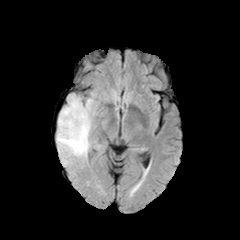
FLAIR magnetic resonance.
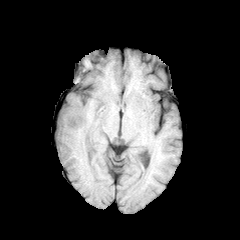
T1-weighted MRI.
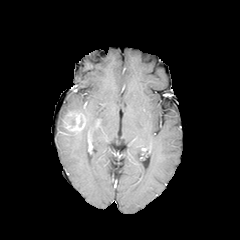
Post-contrast T1-weighted magnetic resonance.
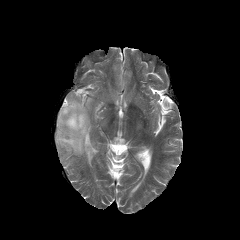
Same slice, T2-weighted MRI.
Brain
Edema at x1=56, y1=92, x2=99, y2=168.
Enhancing tumor at x1=64, y1=110, x2=85, y2=131.